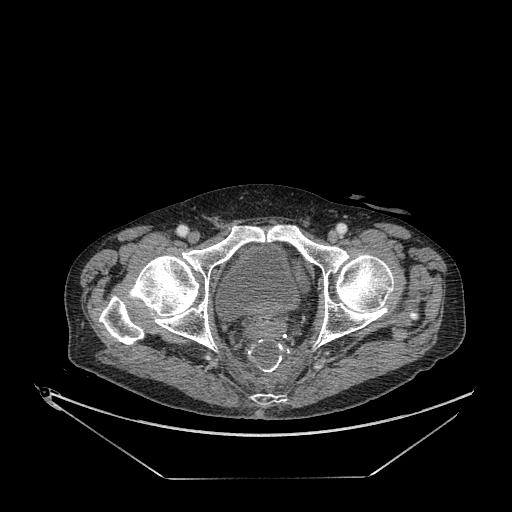
CT slice
{
  "urinary_bladder": [
    "box=[215, 242, 300, 320]"
  ]
}